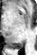

Medial temporal lobe. MR image.
Posterior hippocampus: bounding box bbox=[10, 41, 22, 49].